Field of view 240 mm wide, 1.00 mm slice spacing. Image size 240x240. Slice index 50.
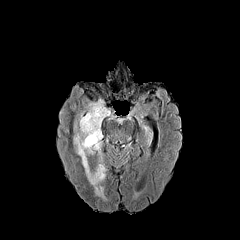
FLAIR magnetic resonance.
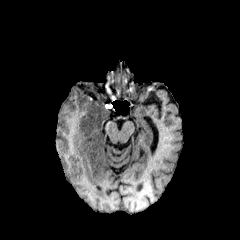
T1-weighted MR.
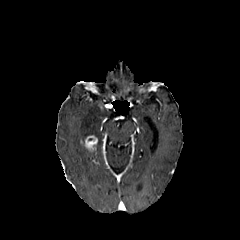
Post-contrast T1-weighted MRI.
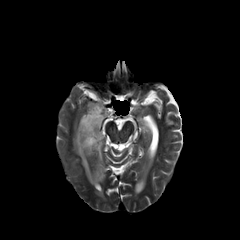
T2-weighted magnetic resonance of the same slice.
Segmented structures:
- edema: bbox(73, 99, 110, 184); bbox(95, 188, 104, 197)
- enhancing tumor: bbox(84, 135, 97, 150)